FLAIR magnetic resonance.
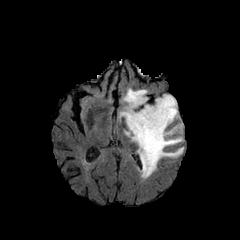
T1-weighted MRI.
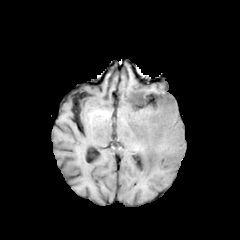
Post-contrast T1-weighted MR.
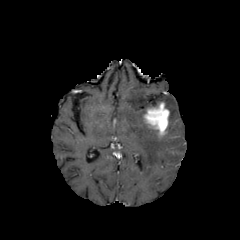
T2-weighted MRI.
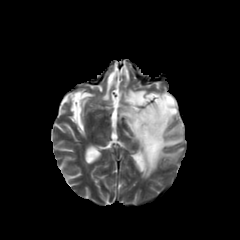
<segmentation>
  <enhancing_tumor>box(143, 101, 169, 139)</enhancing_tumor>
  <edema>box(117, 87, 184, 178)</edema>
</segmentation>